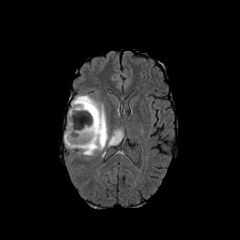
FLAIR MR image.
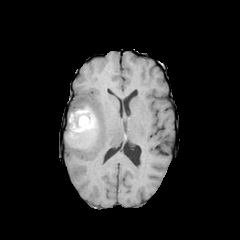
Same slice, T1-weighted MRI.
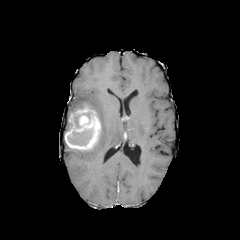
Post-contrast T1-weighted MRI.
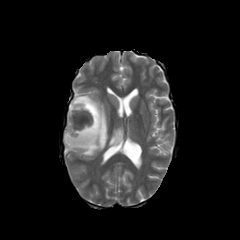
T2-weighted MR image of the same slice.
240x240 px, Head
enhancing_tumor:
  - [x1=64, y1=109, x2=100, y2=151]
  - [x1=79, y1=117, x2=87, y2=124]
non-enhancing_tumor_core:
  - [x1=72, y1=103, x2=95, y2=127]
  - [x1=68, y1=129, x2=92, y2=143]
edema:
  - [x1=69, y1=94, x2=108, y2=156]
  - [x1=108, y1=128, x2=123, y2=146]